Slice index 22 | CT scan slice | Abdomen 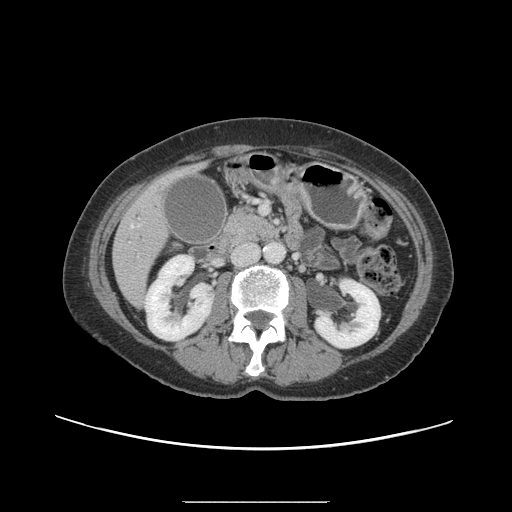 <segmentation>
  <pancreas>bbox(225, 207, 278, 245)</pancreas>
</segmentation>